512x512, Computed tomography, Lung, Field of view 360x360 mm 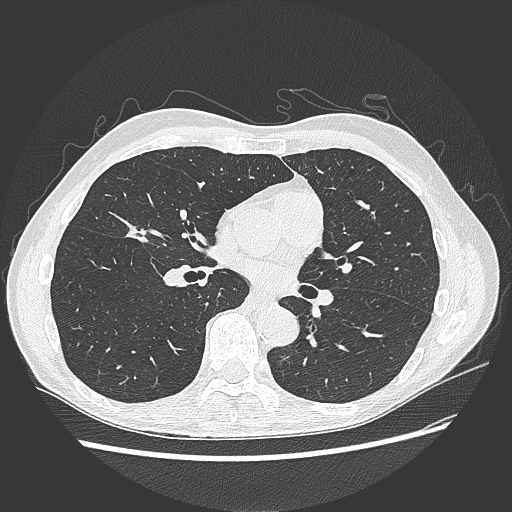

<segmentation>
  <lung_tumor>rect(125, 225, 149, 242)</lung_tumor>
</segmentation>